Head.
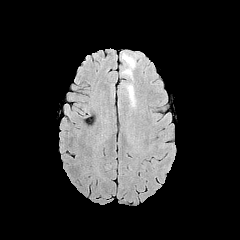
FLAIR MRI.
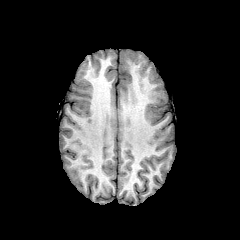
T1-weighted MR of the same slice.
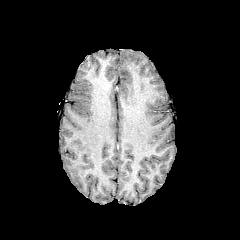
Same slice, post-contrast T1-weighted MR image.
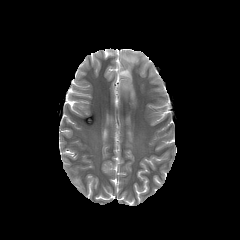
T2-weighted magnetic resonance of the same slice.
Annotated regions:
• edema: box(120, 50, 140, 101)